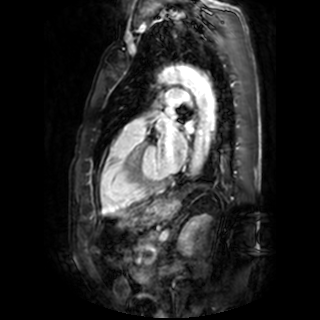

MRI slice. Heart.

2 left atrium regions are bounded by 158 126 187 173, 184 122 191 131.